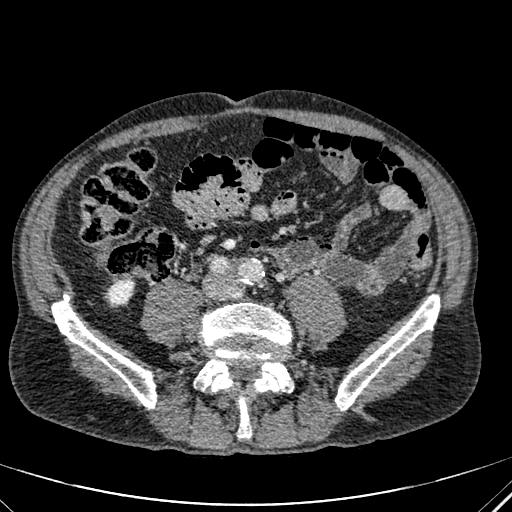 Abdomen. Computed tomography. {"kidney": ["<box>108,280,132,303</box>"]}